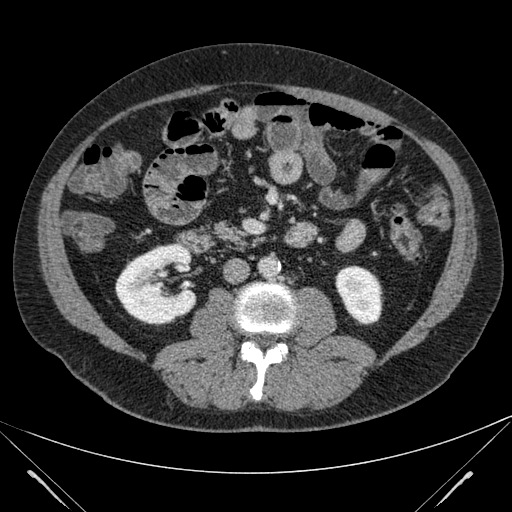
512x512 px, CT slice

Kidney at l=116, t=244, r=195, b=323; l=336, t=267, r=380, b=323.